MR image
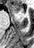 Segmented structures:
* anterior hippocampus: region(13, 6, 19, 12)